Computed tomography, Slice 108 of 134 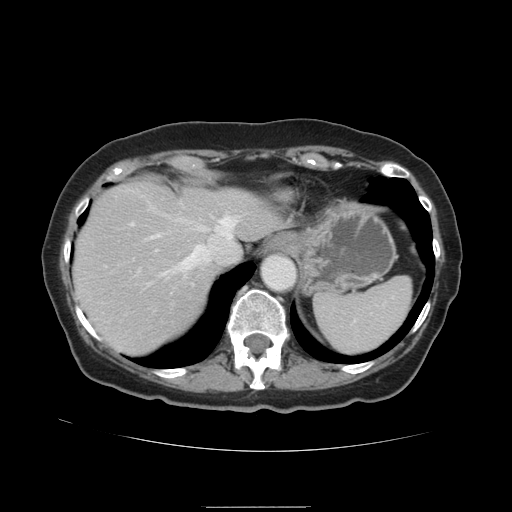 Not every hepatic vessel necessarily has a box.
Hepatic vessel: bounding box 214 216 237 236, 162 245 209 275, 130 224 131 225.